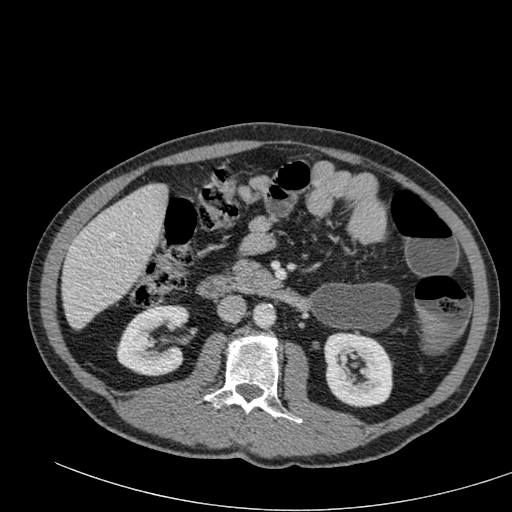

512x512 px, Computed tomography
Liver — (62, 184, 167, 327).
Kidney — (118, 306, 187, 374), (325, 334, 391, 405).